Image size 512x512, Field of view 378x378 mm, Slice 319 of 841, CT
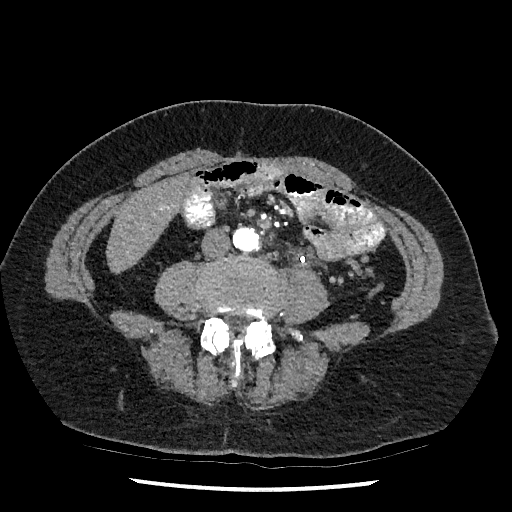
- liver: (105, 177, 187, 272)